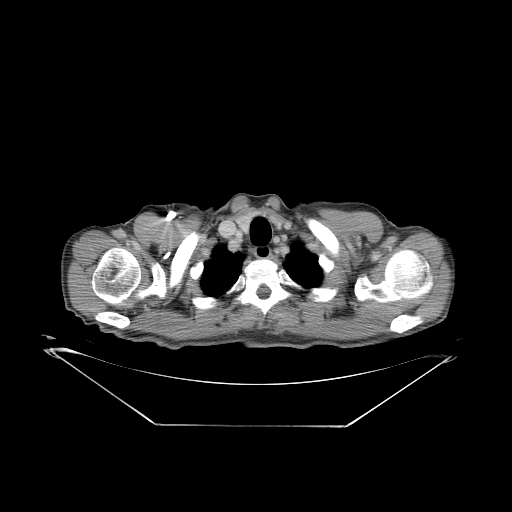

Chest, Computed tomography, 512x512

Segmented structures:
- lung: rect(283, 241, 323, 289); rect(200, 244, 245, 297)
- bone: rect(308, 220, 338, 271); rect(313, 289, 336, 300); rect(165, 211, 176, 220); rect(240, 259, 297, 317); rect(190, 262, 202, 279); rect(137, 232, 199, 299); rect(355, 250, 431, 301); rect(193, 298, 214, 308); rect(390, 315, 420, 332); rect(96, 312, 129, 327); rect(92, 248, 140, 303)